512x512; CT scan slice

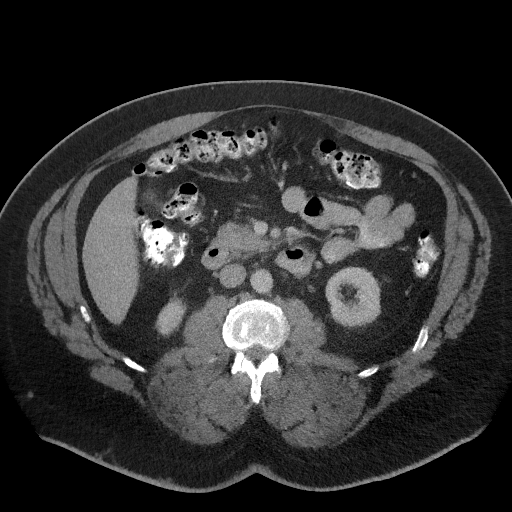 The pancreas is at bbox=[218, 222, 263, 250].